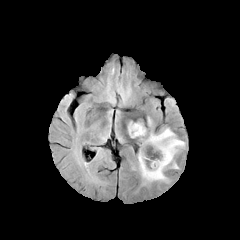
FLAIR MRI.
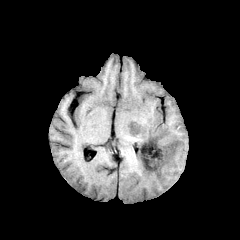
T1-weighted MRI.
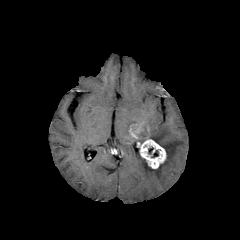
Post-contrast T1-weighted MRI.
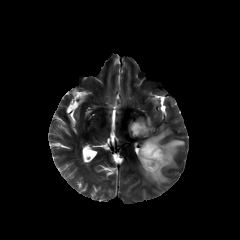
Same slice, T2-weighted MR image.
Head
Findings:
- edema: x1=137 y1=128 x2=185 y2=181
- enhancing tumor: x1=139 y1=139 x2=166 y2=168, x1=129 y1=123 x2=142 y2=138
- non-enhancing tumor core: x1=137 y1=125 x2=147 y2=139